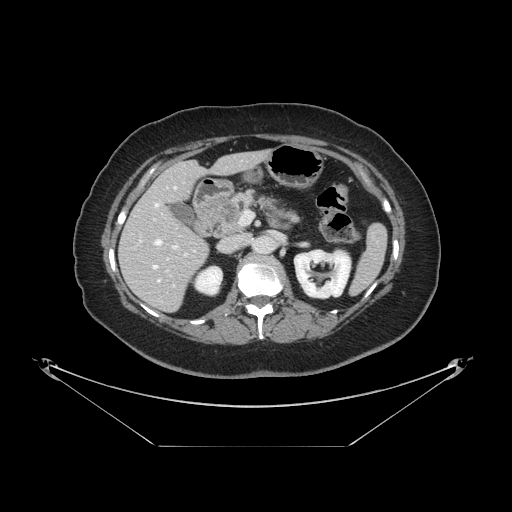
CT

pancreatic_tumor:
  - 220,203,238,222
pancreas:
  - 215,189,299,237